FLAIR magnetic resonance.
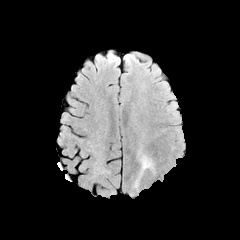
T1-weighted MRI.
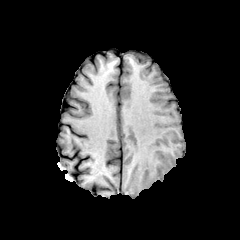
Post-contrast T1-weighted magnetic resonance.
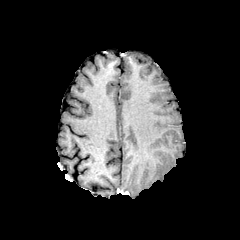
T2-weighted MRI.
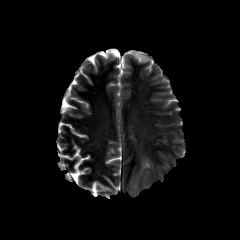
Edema: (140, 157, 152, 172).